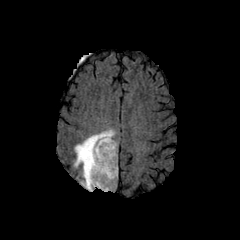
FLAIR MR image.
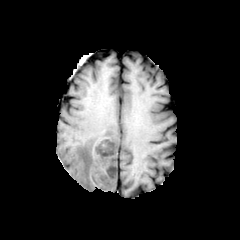
T1-weighted MR image.
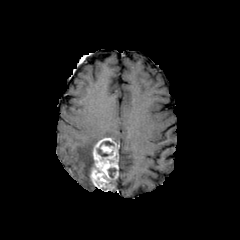
Post-contrast T1-weighted MRI.
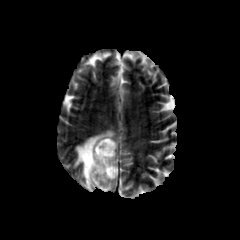
T2-weighted MR.
* enhancing tumor: {"x1": 89, "y1": 137, "x2": 118, "y2": 191}
* edema: {"x1": 73, "y1": 129, "x2": 115, "y2": 191}